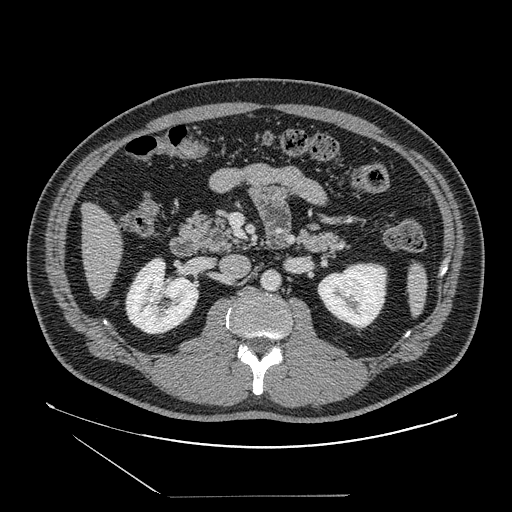

CT scan slice; 512x512

Pancreas at x1=295 y1=223 x2=349 y2=254, x1=178 y1=211 x2=236 y2=255.
Pancreatic tumor at x1=210 y1=230 x2=224 y2=244.